FLAIR MR image.
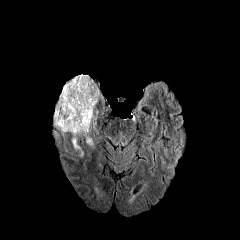
T1-weighted magnetic resonance.
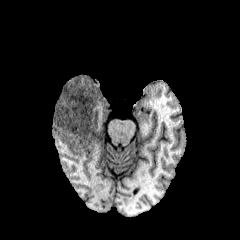
Post-contrast T1-weighted magnetic resonance.
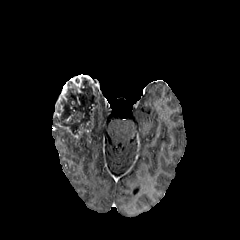
T2-weighted MRI.
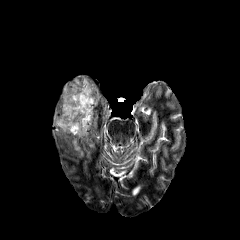
3 enhancing tumor regions are bounded by (x1=55, y1=83, x2=67, y2=107), (x1=56, y1=123, x2=88, y2=141), (x1=70, y1=75, x2=89, y2=88). The non-enhancing tumor core appears at (x1=52, y1=77, x2=101, y2=150).